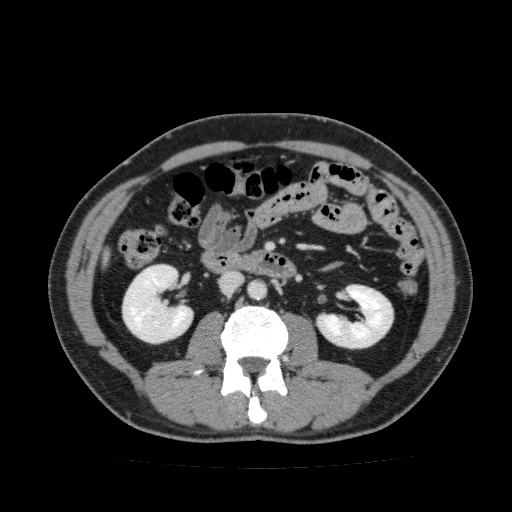

CT image.

Annotated regions:
* liver: bbox(102, 248, 110, 264)
* kidney: bbox(122, 264, 192, 343); bbox(317, 285, 392, 348)